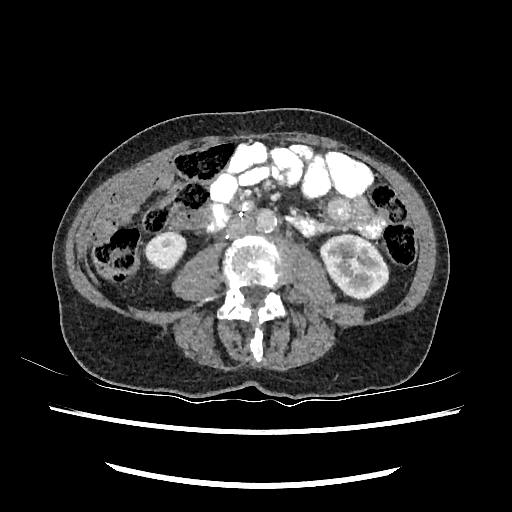 512x512 px, CT image

kidney: 146 232 184 267, 321 233 387 297